Slice index 12; CT scan slice

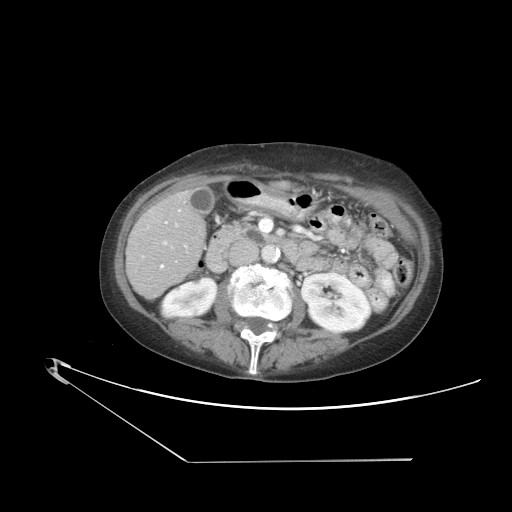

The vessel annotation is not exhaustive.
5 hepatic vessel regions are bounded by [160,264,163,267], [178,209,180,211], [164,241,166,244], [165,221,166,223], [184,245,186,247].